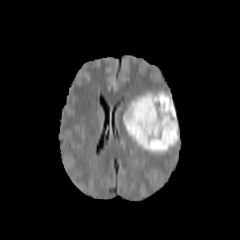
FLAIR MR.
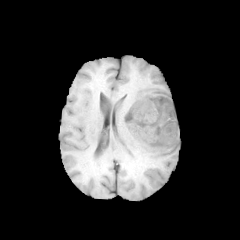
Same slice, T1-weighted MR.
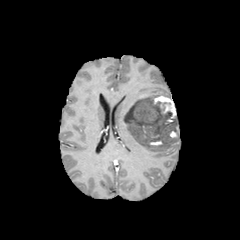
Post-contrast T1-weighted MR.
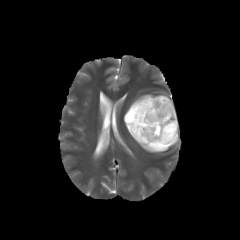
T2-weighted MRI.
Head
3 enhancing tumor regions are bounded by bbox=[169, 122, 179, 138]; bbox=[148, 140, 162, 145]; bbox=[153, 94, 176, 123]. 2 edema regions are located at bbox=[125, 122, 167, 153]; bbox=[124, 92, 154, 120]. The non-enhancing tumor core lies within bbox=[125, 97, 178, 149].